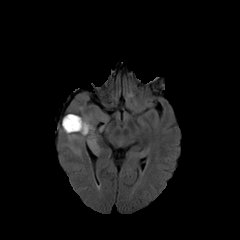
FLAIR magnetic resonance.
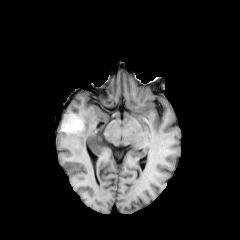
Same slice, T1-weighted MRI.
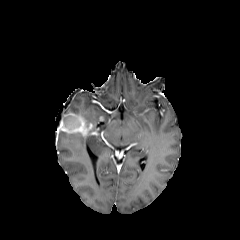
Same slice, post-contrast T1-weighted MR.
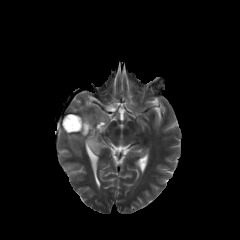
T2-weighted magnetic resonance of the same slice.
Head
2 edema regions appear at box=[62, 132, 89, 154]; box=[68, 102, 107, 152]. The enhancing tumor is bounded by box=[57, 114, 97, 135].